Computed tomography. Image size 512x512.
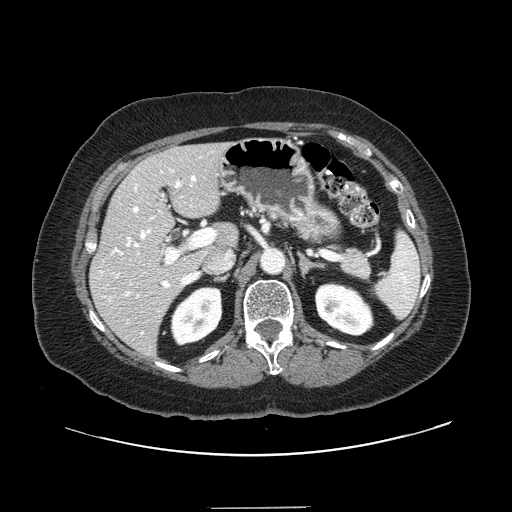 Annotated regions:
• pancreas: (339,247,371,280)